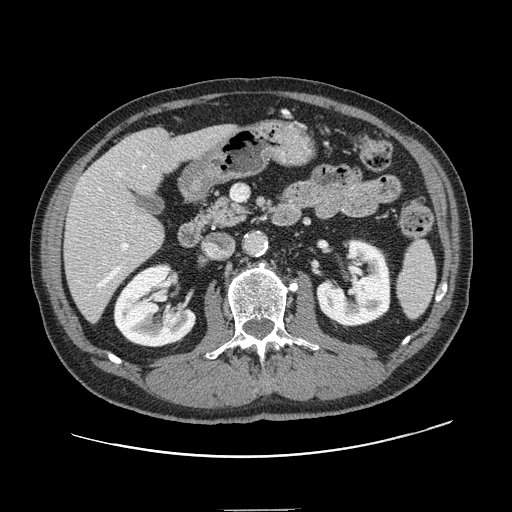 CT slice
The pancreas is at <box>195,195,249,229</box>.